240x240 px, Head, Slice index 78
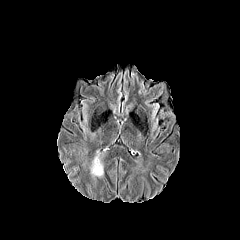
FLAIR magnetic resonance.
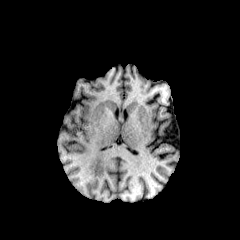
T1-weighted MR.
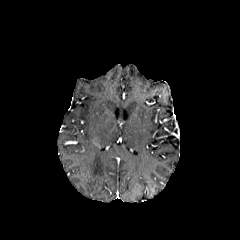
Post-contrast T1-weighted magnetic resonance of the same slice.
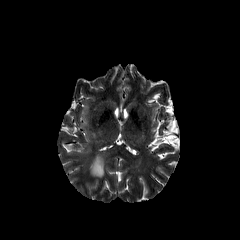
Same slice, T2-weighted MRI.
edema:
  - x1=89 y1=153 x2=104 y2=179